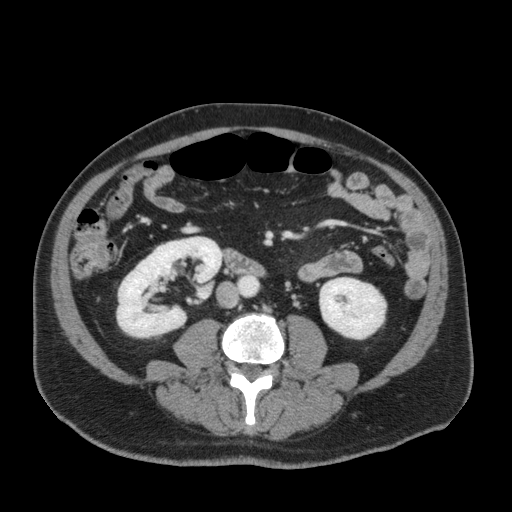 512x512 px, CT image, Abdomen

kidney:
  - l=117, t=237, r=221, b=336
  - l=320, t=278, r=385, b=338